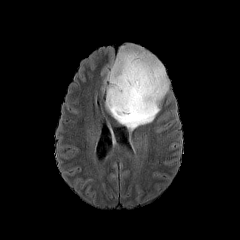
FLAIR magnetic resonance.
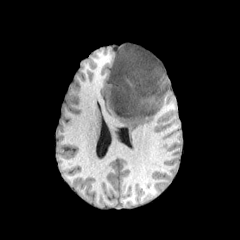
T1-weighted magnetic resonance.
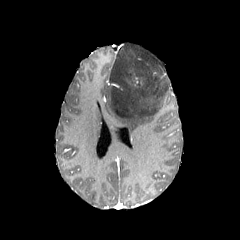
Post-contrast T1-weighted magnetic resonance of the same slice.
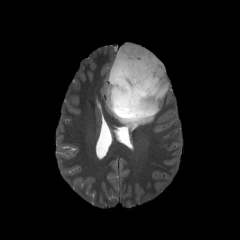
Same slice, T2-weighted MR.
Brain.
The edema is bounded by bbox=[102, 52, 170, 136]. The enhancing tumor is located at bbox=[131, 75, 145, 86].